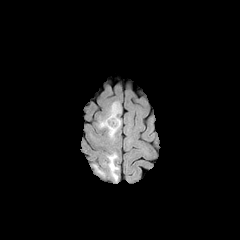
FLAIR MRI.
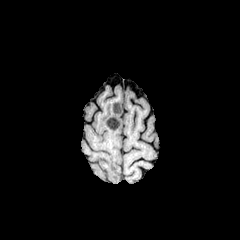
T1-weighted MR.
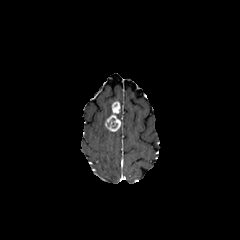
Same slice, post-contrast T1-weighted MRI.
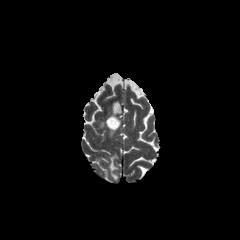
T2-weighted MRI.
Brain.
Annotated regions:
• enhancing tumor: rect(105, 101, 121, 131)
• edema: rect(107, 153, 118, 180)